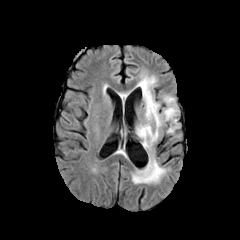
FLAIR MR.
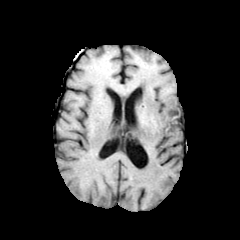
Same slice, T1-weighted magnetic resonance.
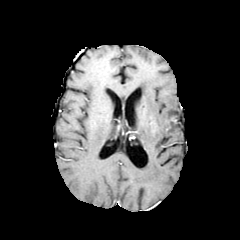
Post-contrast T1-weighted MR image of the same slice.
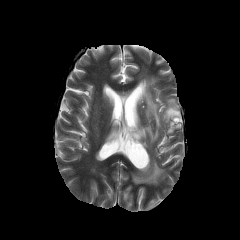
T2-weighted magnetic resonance.
Brain
2 edema regions appear at left=132, top=155, right=166, bottom=184; left=135, top=75, right=179, bottom=150.